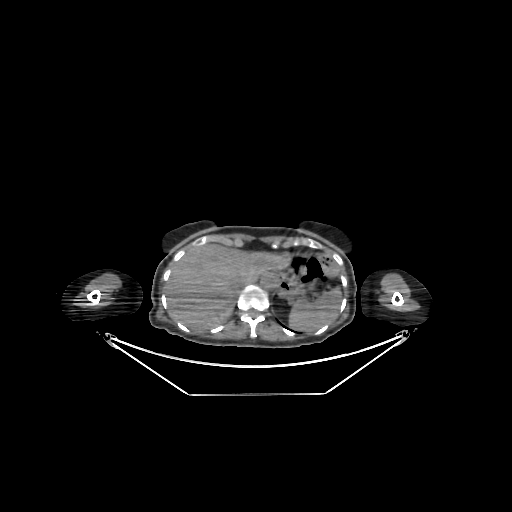

Computed tomography.

- liver: 164:243:283:329